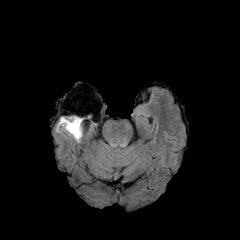
FLAIR MRI.
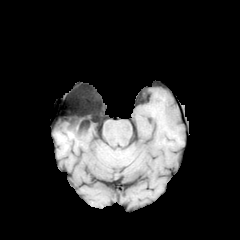
T1-weighted MRI of the same slice.
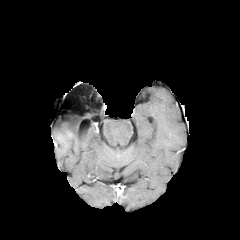
Post-contrast T1-weighted MR image.
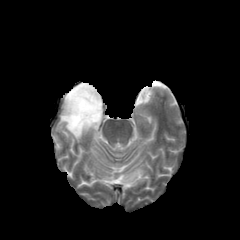
T2-weighted magnetic resonance.
The non-enhancing tumor core appears at left=61, top=114, right=91, bottom=133. The edema lies within left=56, top=118, right=83, bottom=142.